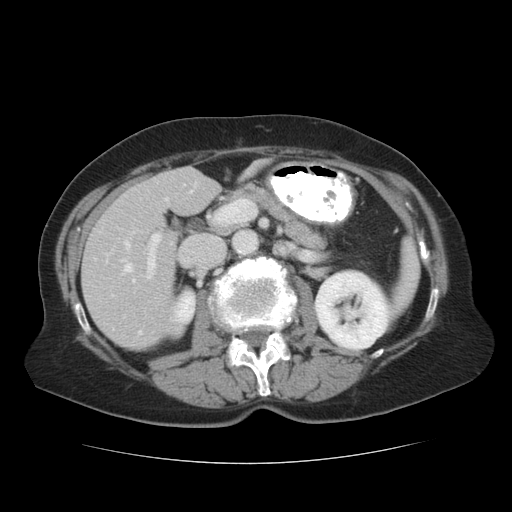 CT
<segmentation>
  <kidney>bbox(315, 272, 389, 348); bbox(172, 292, 194, 323)</kidney>
  <bone>bbox(425, 306, 433, 320); bbox(74, 302, 90, 333); bbox(209, 257, 294, 396); bbox(421, 247, 429, 263)</bone>
  <liver>bbox(82, 166, 221, 349)</liver>
</segmentation>